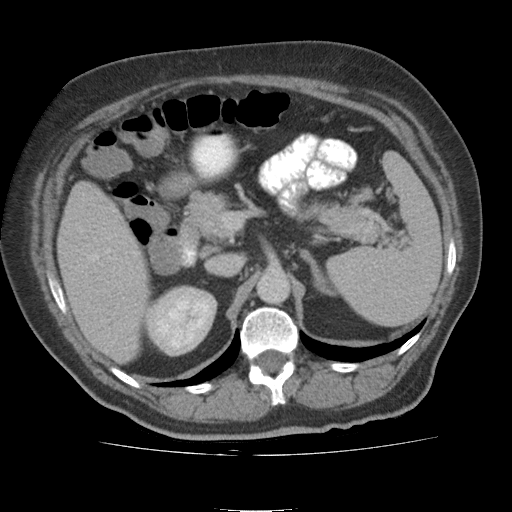
512x512, Computed tomography
Kidney: [x1=148, y1=289, x2=211, y2=348].
Liver: [x1=58, y1=188, x2=148, y2=360].